Computed tomography, Slice index 457, 512x512 px
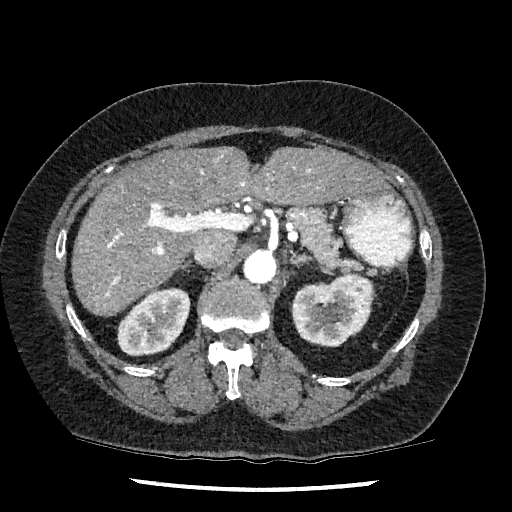 2 kidney regions appear at rect(118, 289, 189, 355); rect(293, 274, 372, 345). The liver is bounded by rect(72, 147, 387, 315).